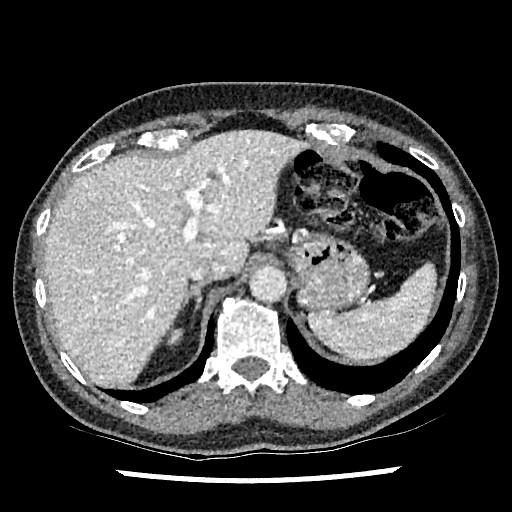

Abdomen. CT scan slice.
The liver appears at (44, 130, 306, 385). The hepatic lesion is at (208, 172, 216, 179).